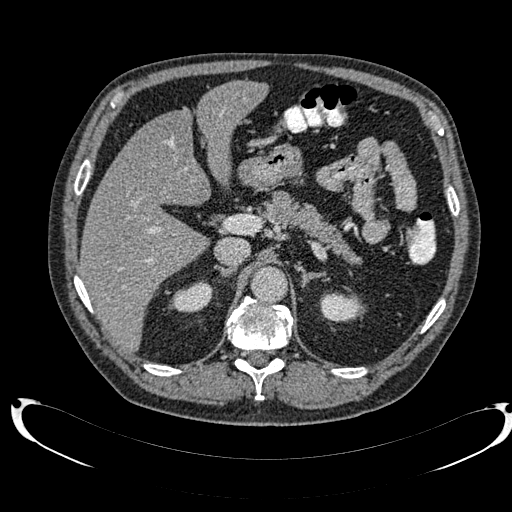

512x512 px | CT scan slice | Liver

The focal liver lesion appears at [144,112,186,160]. 2 liver regions are bounded by [80,110,210,350], [197,81,267,187]. 2 kidney regions are located at [170,281,212,312], [321,293,364,319].